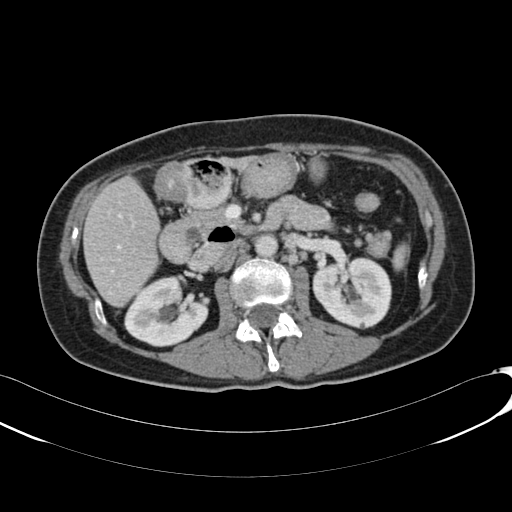

Computed tomography, Liver

kidney: {"x1": 125, "y1": 278, "x2": 207, "y2": 345}, {"x1": 314, "y1": 259, "x2": 390, "y2": 326} | liver: {"x1": 221, "y1": 155, "x2": 253, "y2": 169}, {"x1": 83, "y1": 177, "x2": 160, "y2": 305}